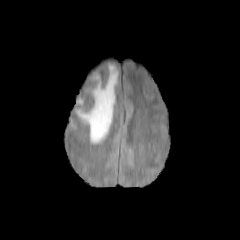
FLAIR magnetic resonance.
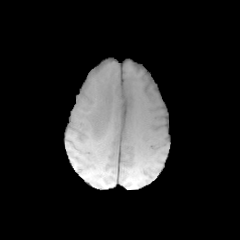
T1-weighted MR of the same slice.
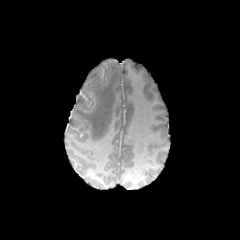
Post-contrast T1-weighted MRI.
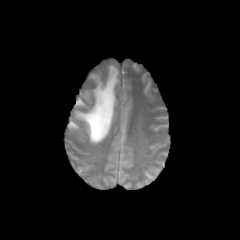
T2-weighted MR image of the same slice.
non-enhancing tumor core: (x1=81, y1=92, x2=89, y2=104) | edema: (x1=74, y1=64, x2=118, y2=143)